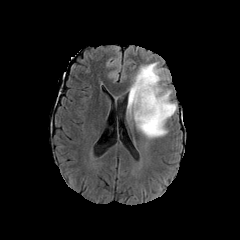
FLAIR MR.
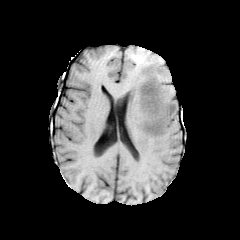
Same slice, T1-weighted MRI.
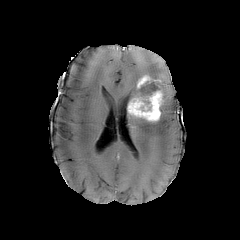
Post-contrast T1-weighted MRI of the same slice.
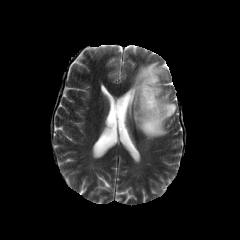
T2-weighted MR of the same slice.
Head
{
  "non-enhancing_tumor_core": [
    "x1=140, y1=81, x2=157, y2=103"
  ],
  "enhancing_tumor": [
    "x1=127, y1=90, x2=162, y2=122",
    "x1=137, y1=75, x2=156, y2=88"
  ],
  "edema": [
    "x1=128, y1=61, x2=177, y2=139"
  ]
}